FLAIR MR image.
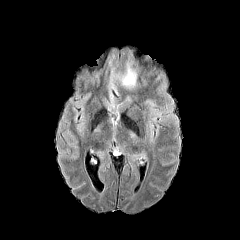
T1-weighted MRI.
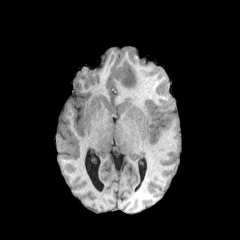
Post-contrast T1-weighted MRI.
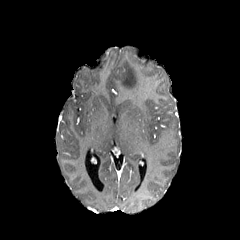
T2-weighted MR.
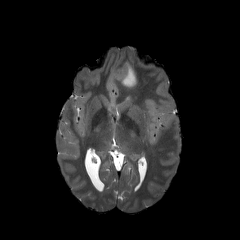
{"edema": ["l=121, t=67, r=137, b=88"]}